CT image

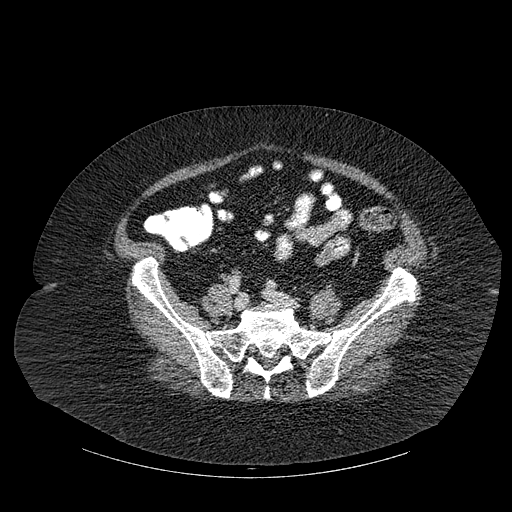

bone: l=244, t=356, r=291, b=381; l=264, t=386, r=269, b=398; l=132, t=257, r=416, b=397